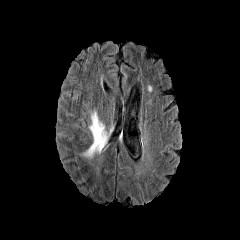
FLAIR MR.
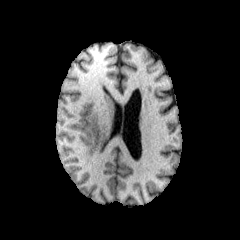
T1-weighted MRI.
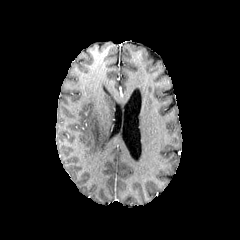
Post-contrast T1-weighted MR image.
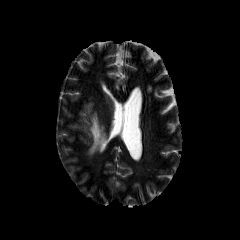
Same slice, T2-weighted MR image.
240x240, Head
• edema: x1=87, y1=111, x2=107, y2=155